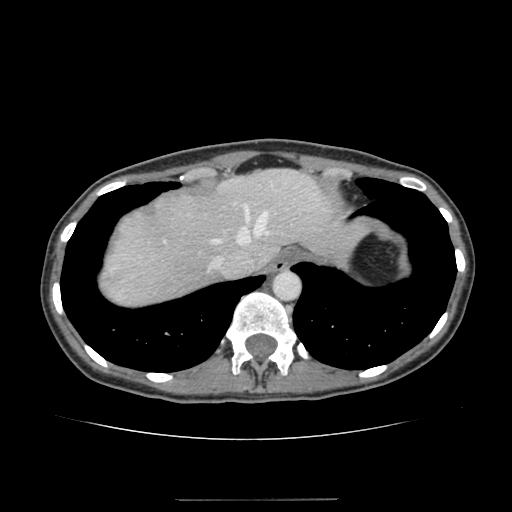

Abdomen. CT. • liver: [102,169,364,308]